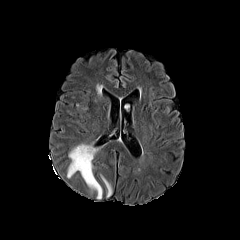
FLAIR MR.
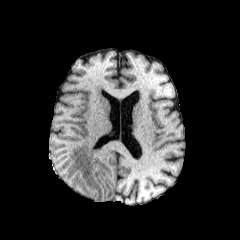
T1-weighted MR.
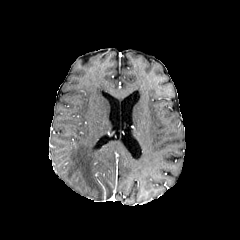
Post-contrast T1-weighted MR.
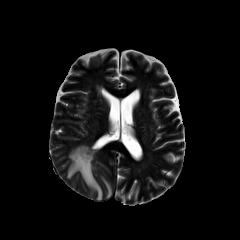
Same slice, T2-weighted magnetic resonance.
* edema: rect(67, 144, 103, 198); rect(101, 176, 111, 196)